Hippocampus; Slice 28 of 38; Field of view 36 mm wide, 1.00 mm slice spacing; Magnetic resonance
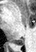
posterior_hippocampus:
  - l=12, t=39, r=24, b=45